Image size 512x512, CT scan slice, Slice 48/123
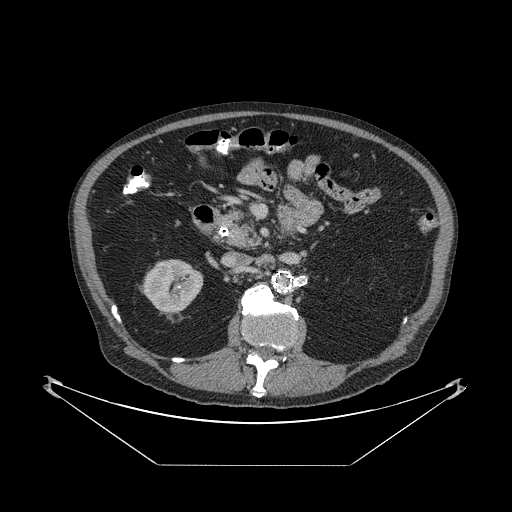
pancreas:
  - bbox(219, 210, 259, 248)